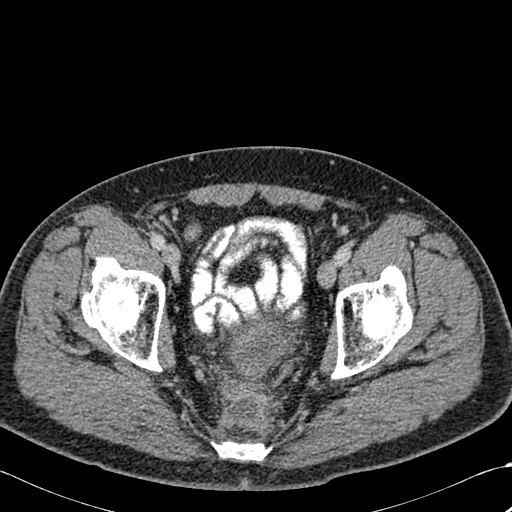
CT slice, 512x512

{
  "bone": [
    "l=81, t=256, r=164, b=371",
    "l=331, t=265, r=412, b=378",
    "l=215, t=442, r=267, b=460"
  ]
}